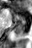
Magnetic resonance
Segmented structures:
* anterior hippocampus: 12 13 25 21
* posterior hippocampus: 15 22 25 34